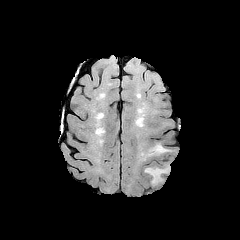
FLAIR MRI.
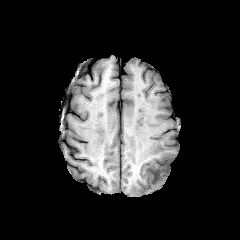
T1-weighted MRI of the same slice.
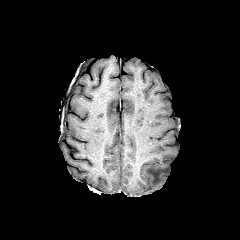
Same slice, post-contrast T1-weighted MR image.
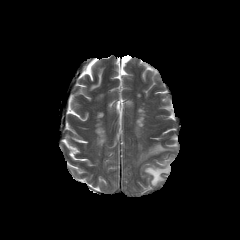
T2-weighted magnetic resonance of the same slice.
Edema = <box>145,166,170,184</box>, <box>149,144,170,153</box>.